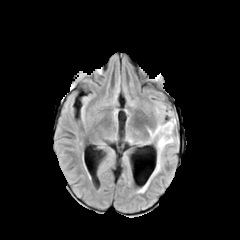
FLAIR MR.
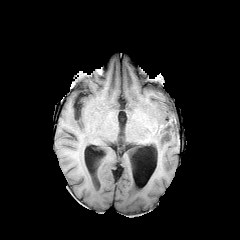
Same slice, T1-weighted MRI.
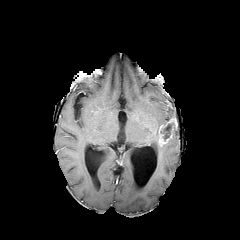
Post-contrast T1-weighted magnetic resonance.
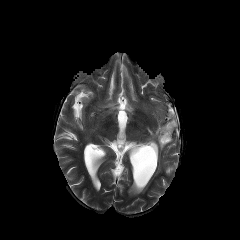
Same slice, T2-weighted MRI.
240x240; Brain
The enhancing tumor appears at [x1=158, y1=133, x2=171, y2=145]. The edema appears at [x1=135, y1=108, x2=178, y2=177]. The non-enhancing tumor core is at [x1=156, y1=118, x2=175, y2=138].